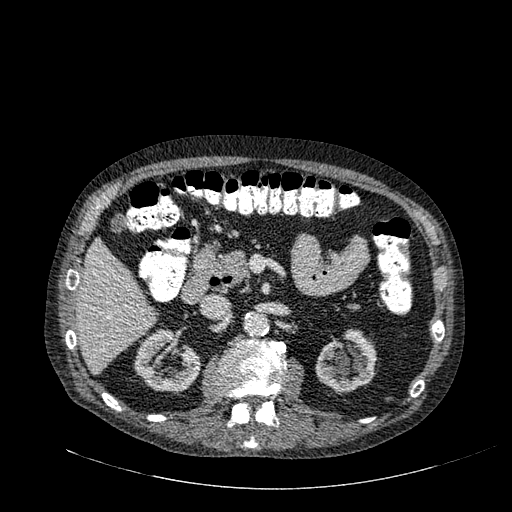

CT slice; Liver

Annotated regions:
- kidney: 134, 329, 201, 392; 315, 329, 376, 394
- liver: 79, 238, 155, 373